FLAIR magnetic resonance.
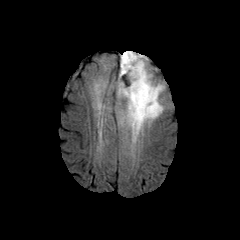
T1-weighted MRI.
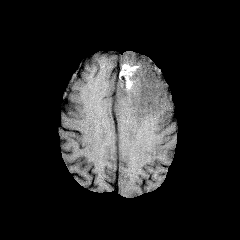
Post-contrast T1-weighted magnetic resonance.
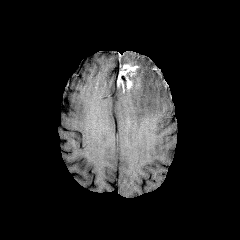
T2-weighted magnetic resonance.
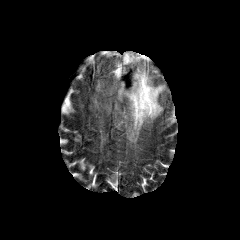
240x240, Head
• non-enhancing tumor core: left=120, top=72, right=134, bottom=89; left=121, top=55, right=137, bottom=65
• edema: left=118, top=51, right=165, bottom=144
• enhancing tumor: left=117, top=64, right=137, bottom=85